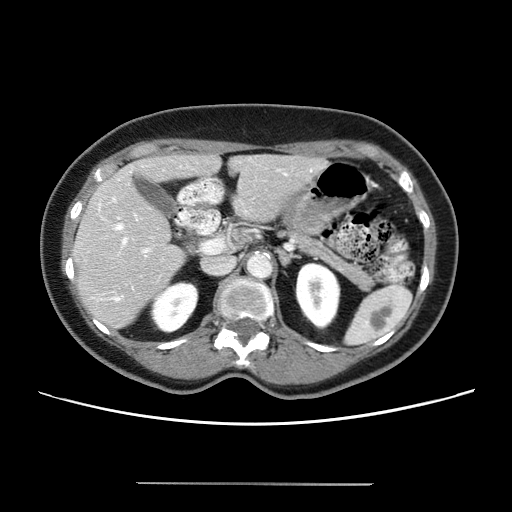

512x512 px. Computed tomography.
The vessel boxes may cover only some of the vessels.
3 hepatic vessel regions are bounded by {"x1": 116, "y1": 225, "x2": 121, "y2": 228}, {"x1": 123, "y1": 239, "x2": 125, "y2": 243}, {"x1": 116, "y1": 297, "x2": 118, "y2": 300}.